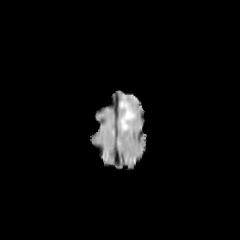
FLAIR magnetic resonance.
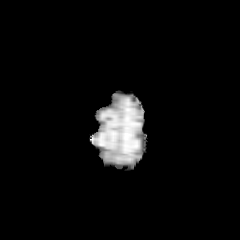
Same slice, T1-weighted magnetic resonance.
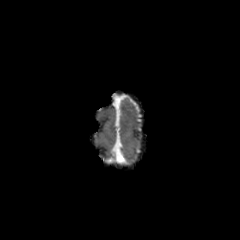
Post-contrast T1-weighted MR.
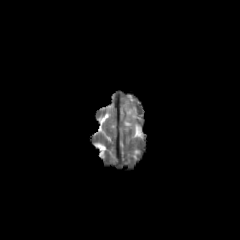
Same slice, T2-weighted magnetic resonance.
edema:
  - l=120, t=101, r=134, b=129